Image size 240x240 | Slice 94 of 155 | Brain
FLAIR MR.
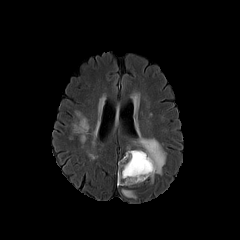
T1-weighted MR image.
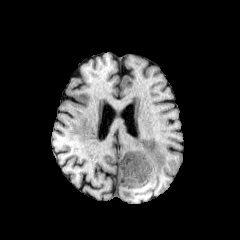
Post-contrast T1-weighted MR image.
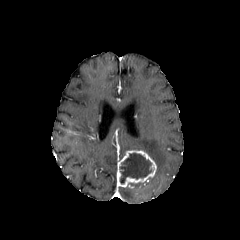
T2-weighted MRI.
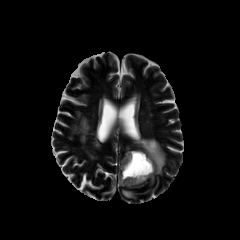
Edema = [x1=133, y1=138, x2=165, y2=174], [x1=122, y1=189, x2=136, y2=198].
Non-enhancing tumor core = [x1=120, y1=152, x2=152, y2=183].
Enhancing tumor = [x1=117, y1=149, x2=156, y2=188].